CT image; Image size 512x512; Slice index 39 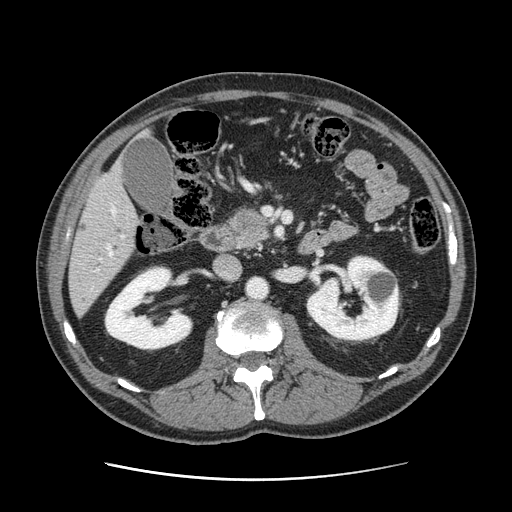

Pancreatic tumor — 236, 210, 264, 241.
Pancreas — 230, 210, 268, 248.